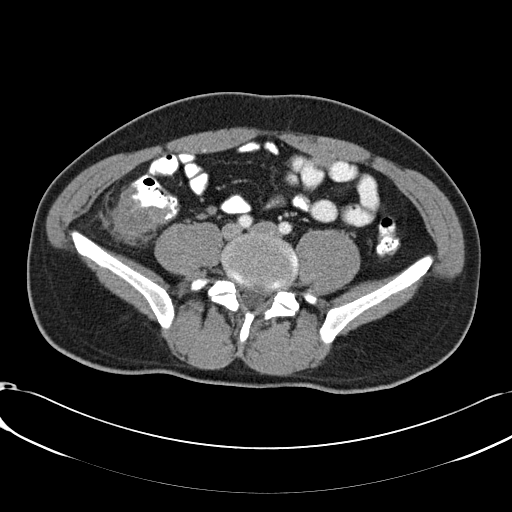 Computed tomography

Segmented structures:
- colon tumor: box(111, 186, 163, 238)